Slice 99/155; Head
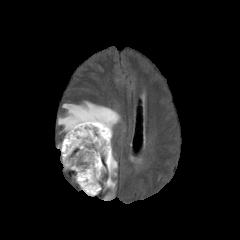
FLAIR MRI.
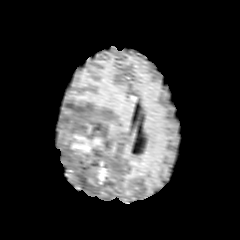
T1-weighted MR of the same slice.
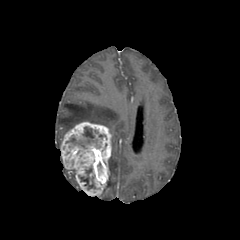
Same slice, post-contrast T1-weighted MR image.
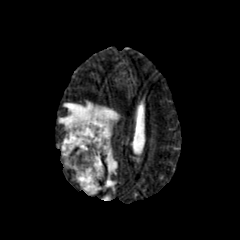
T2-weighted MR of the same slice.
The non-enhancing tumor core is located at x1=71, y1=128, x2=94, y2=146. 2 edema regions are bounded by x1=108, y1=155, x2=117, y2=191; x1=58, y1=101, x2=119, y2=135. The enhancing tumor lies within x1=60, y1=121, x2=112, y2=195.